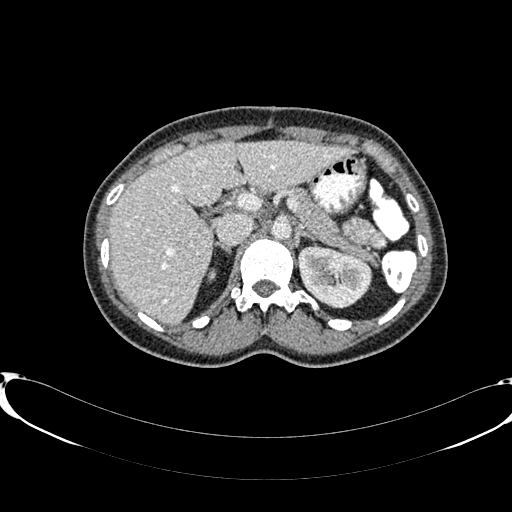

Abdomen; CT scan slice
kidney:
  - 299:248:369:308
liver:
  - 108:141:357:322